FLAIR MR image.
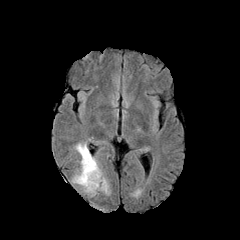
T1-weighted MRI.
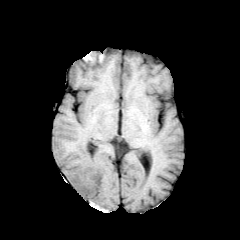
Post-contrast T1-weighted magnetic resonance.
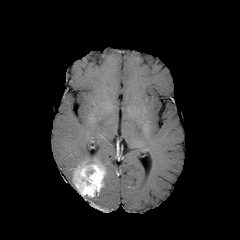
T2-weighted MRI.
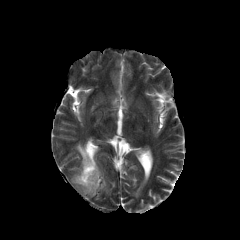
The enhancing tumor lies within x1=72 y1=157 x2=104 y2=197. 2 edema regions appear at x1=102 y1=178 x2=108 y2=192, x1=75 y1=142 x2=90 y2=164.